Head
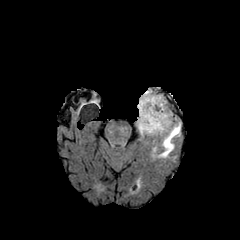
FLAIR MRI.
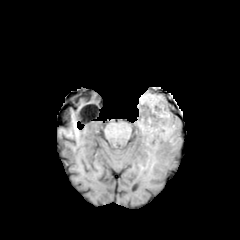
T1-weighted MR of the same slice.
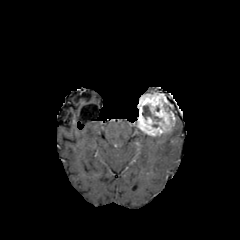
Post-contrast T1-weighted MR of the same slice.
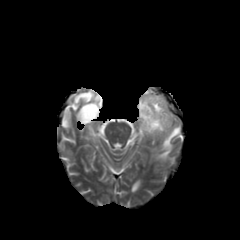
T2-weighted MR of the same slice.
enhancing tumor: [x1=138, y1=91, x2=176, y2=136] | non-enhancing tumor core: [x1=142, y1=105, x2=161, y2=120] | edema: [x1=151, y1=121, x2=180, y2=161]